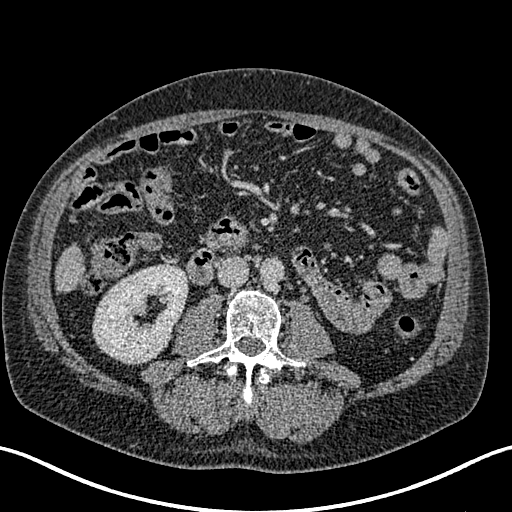 Image size 512x512 | CT image

The liver appears at (56,244,83,292). The kidney is bounded by (93,265,187,363).